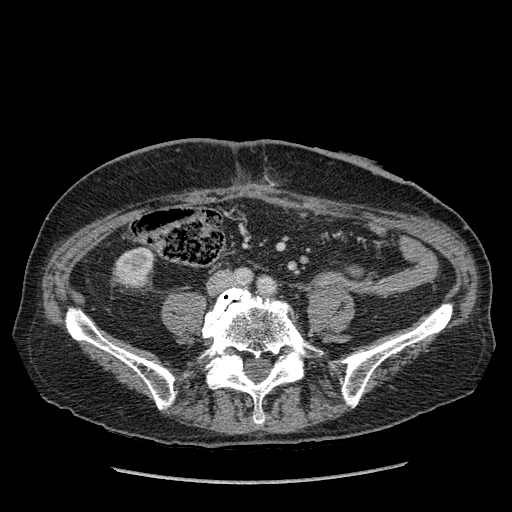

CT slice
Kidney: box(116, 248, 152, 285).